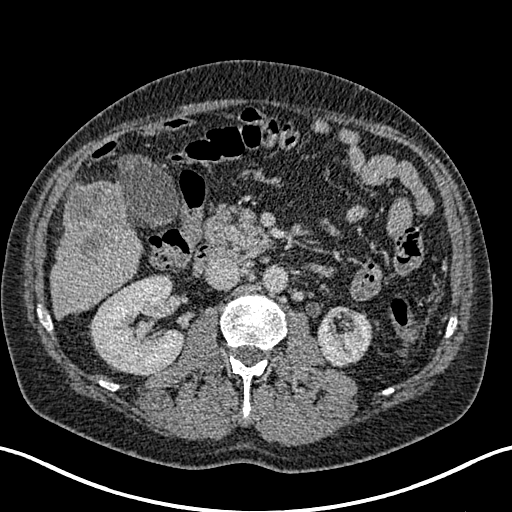 512x512 px; CT slice

2 kidney regions are located at 318,309,370,365; 92,276,182,374. The liver lies within 50,181,140,318. The hepatic lesion lies within 66,185,119,261.